FLAIR magnetic resonance.
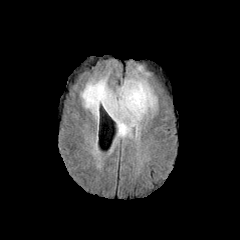
T1-weighted magnetic resonance.
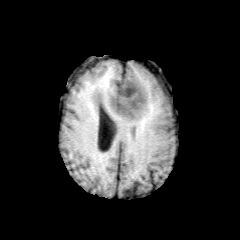
Post-contrast T1-weighted MR image.
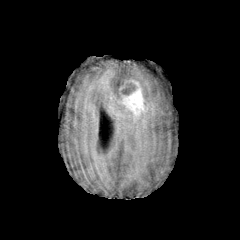
T2-weighted magnetic resonance.
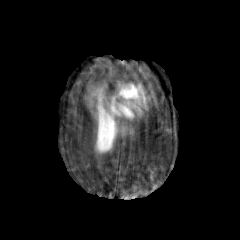
Brain
<segmentation>
  <enhancing_tumor>box=[112, 80, 145, 118]</enhancing_tumor>
  <edema>box=[81, 72, 156, 138]; box=[137, 66, 147, 75]</edema>
  <non-enhancing_tumor_core>box=[121, 85, 135, 96]</non-enhancing_tumor_core>
</segmentation>